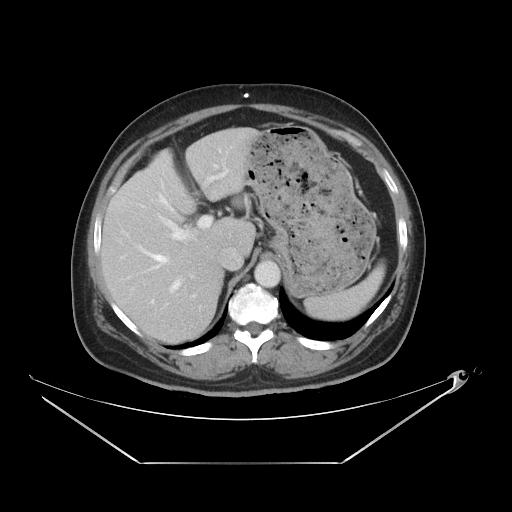

Liver | CT slice
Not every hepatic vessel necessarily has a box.
3 hepatic vessel regions are located at bbox=[155, 256, 164, 259]; bbox=[159, 216, 185, 238]; bbox=[205, 169, 228, 184].